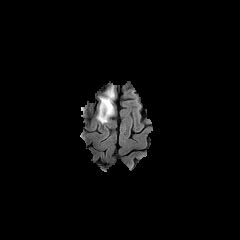
FLAIR MR.
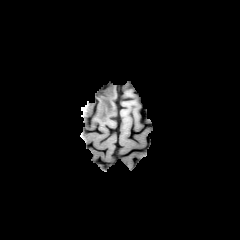
T1-weighted MR.
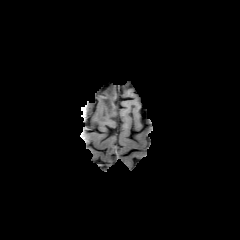
Same slice, post-contrast T1-weighted magnetic resonance.
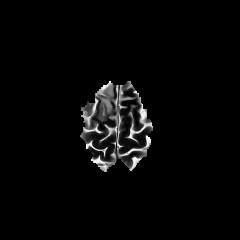
T2-weighted MR.
Segmented structures:
- edema: 97 86 114 123